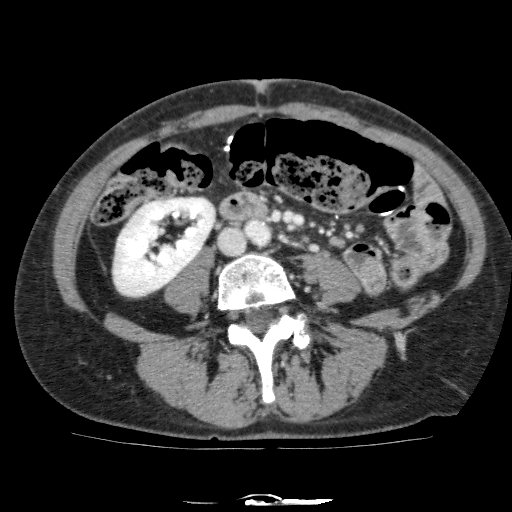 Abdomen; CT slice
Annotated regions:
- kidney: <bbox>114, 198, 214, 295</bbox>